FLAIR MRI.
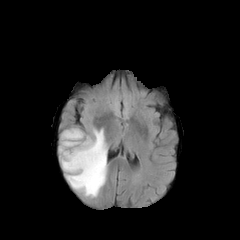
T1-weighted magnetic resonance.
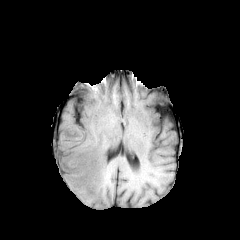
Post-contrast T1-weighted MR image.
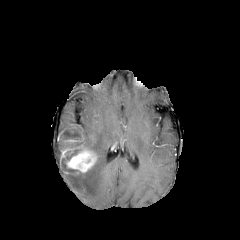
T2-weighted MR.
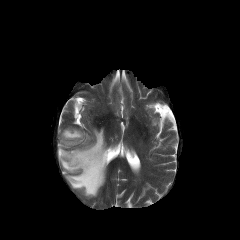
enhancing_tumor:
  - (59, 138, 98, 174)
edema:
  - (61, 129, 84, 144)
  - (62, 128, 107, 197)